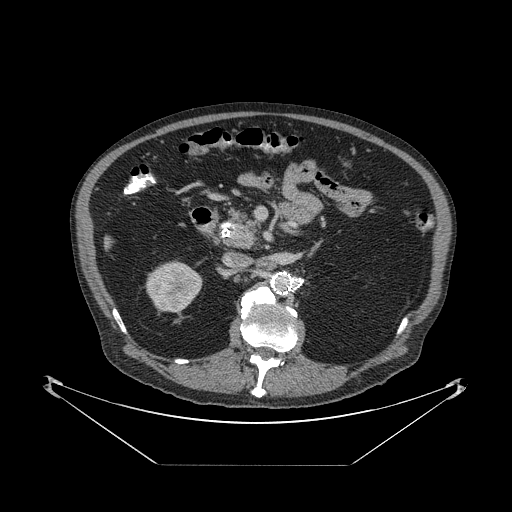 CT
The pancreas is at [225,209,259,248].